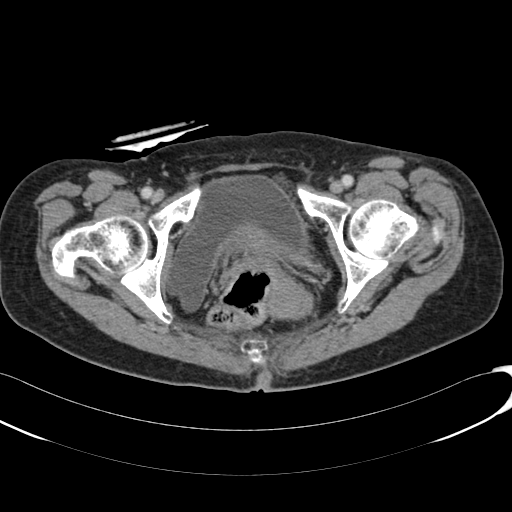 Lower abdomen. CT.

Urinary bladder = 165,175,314,312.